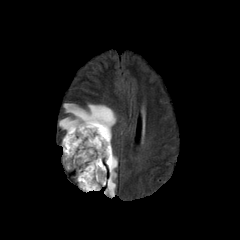
FLAIR MRI.
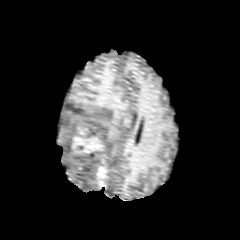
T1-weighted MR image of the same slice.
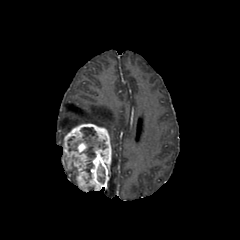
Post-contrast T1-weighted MRI of the same slice.
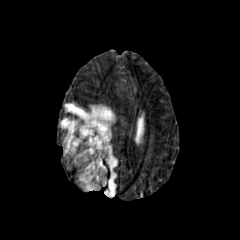
T2-weighted MR of the same slice.
Brain
2 non-enhancing tumor core regions are located at <box>83,128,95,135</box>, <box>87,146,95,156</box>. 2 edema regions are located at <box>59,103,116,137</box>, <box>104,152,117,197</box>. The enhancing tumor lies within <box>61,122,112,192</box>.